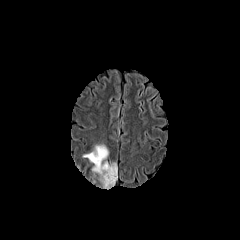
FLAIR MR image.
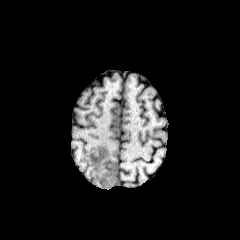
T1-weighted magnetic resonance.
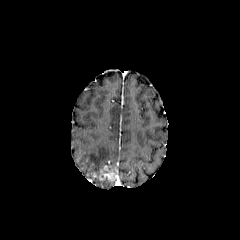
Post-contrast T1-weighted MR.
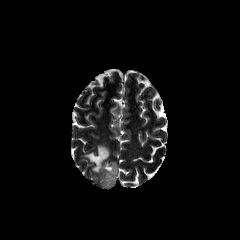
T2-weighted MR image.
240x240 px, Head
Findings:
- non-enhancing tumor core: [93, 178, 114, 189]
- enhancing tumor: [92, 165, 117, 180]
- edema: [83, 144, 109, 171]